Liver. CT image. Slice 186/230. 512x512.

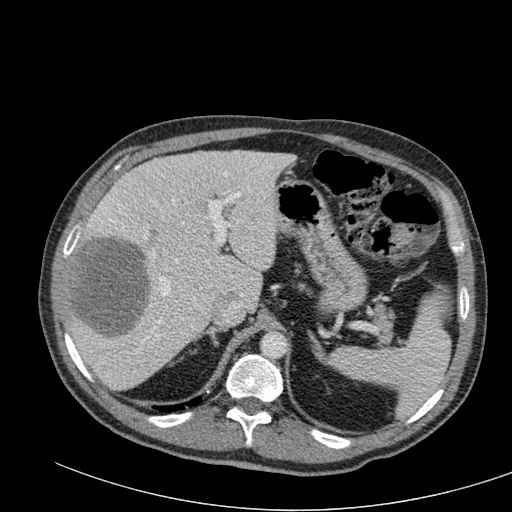 Focal liver lesion at <box>65,236,148,336</box>.
Liver at <box>67,151,294,389</box>.